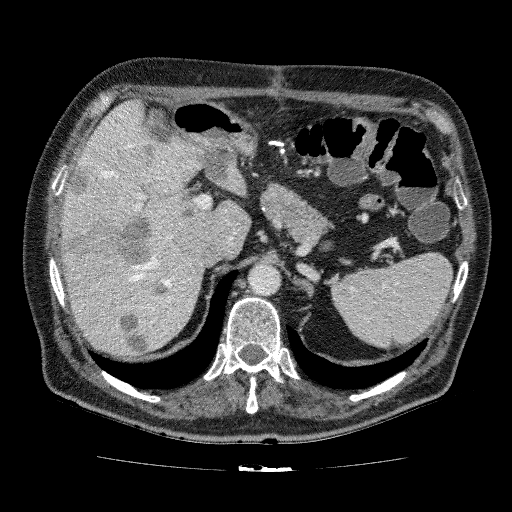
512x512 px. CT image.

2 liver regions appear at (x1=60, y1=99, x2=250, y2=357), (x1=216, y1=166, x2=248, y2=197). 10 hepatic lesion regions are bounded by (x1=166, y1=287, x2=176, y2=295), (x1=132, y1=142, x2=159, y2=172), (x1=150, y1=276, x2=160, y2=295), (x1=63, y1=263, x2=72, y2=282), (x1=95, y1=196, x2=102, y2=203), (x1=67, y1=164, x2=91, y2=197), (x1=118, y1=311, x2=150, y2=357), (x1=60, y1=212, x2=154, y2=265), (x1=190, y1=139, x2=236, y2=183), (x1=174, y1=211, x2=197, y2=222).